Computed tomography; Slice 308 of 466

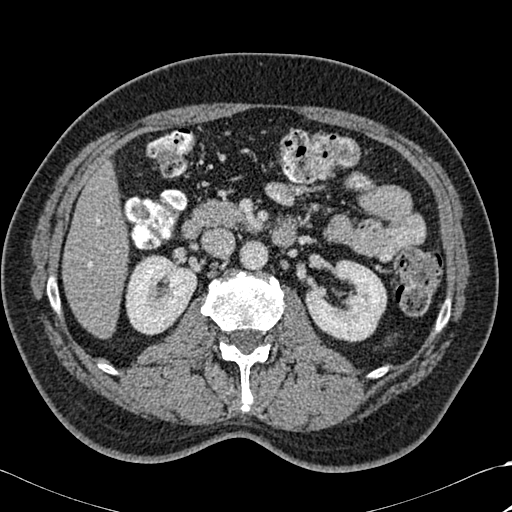
2 kidney regions are bounded by 306, 261, 386, 340; 126, 256, 196, 333. The liver appears at 64, 172, 127, 335. 5 bone regions are bounded by 370, 371, 380, 377; 437, 320, 446, 330; 201, 272, 283, 411; 47, 279, 59, 310; 101, 364, 116, 373.